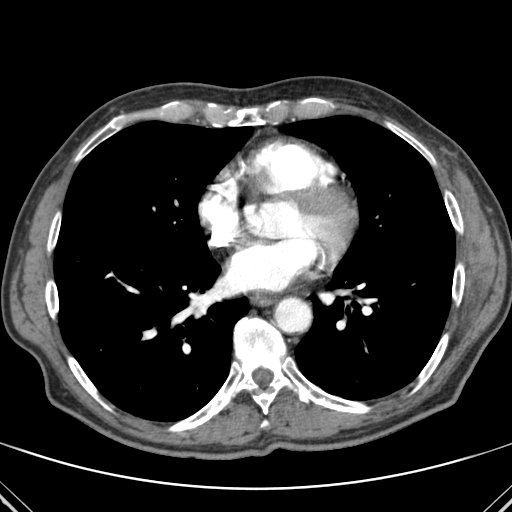 Computed tomography, Chest

{
  "lung": [
    "54 121 252 421",
    "281 116 455 400"
  ],
  "bone": [
    "266 101 279 111",
    "163 102 178 108",
    "386 123 435 164",
    "412 334 448 392",
    "445 191 463 233",
    "68 357 109 409",
    "47 212 60 251",
    "208 103 267 126",
    "75 117 122 160",
    "169 318 370 431",
    "452 263 464 305",
    "302 98 332 106",
    "45 280 58 318"
  ]
}